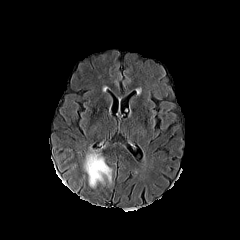
FLAIR MRI.
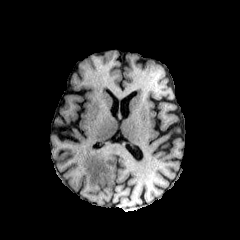
T1-weighted MR.
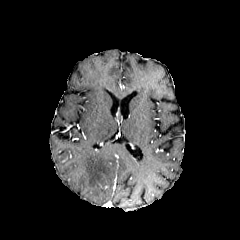
Same slice, post-contrast T1-weighted MR image.
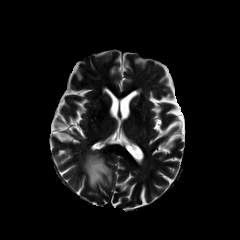
T2-weighted MR.
Head
edema:
  - {"x1": 83, "y1": 147, "x2": 110, "y2": 188}